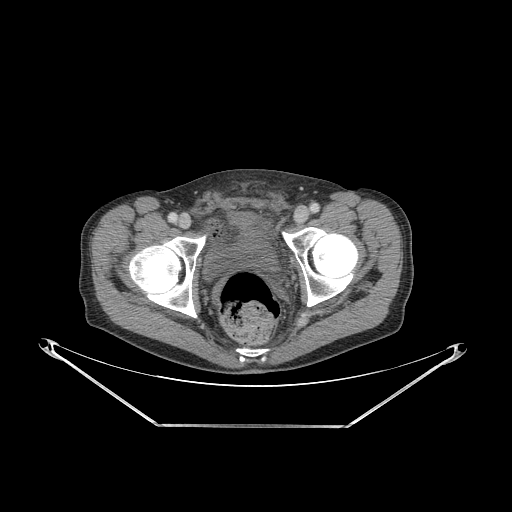 Computed tomography. bone:
  - <bbox>282, 227, 357, 306</bbox>
  - <bbox>236, 348, 267, 361</bbox>
  - <bbox>129, 236, 205, 317</bbox>